Slice index 109
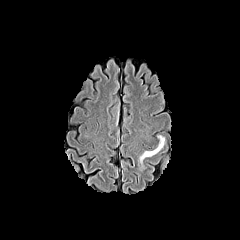
FLAIR magnetic resonance.
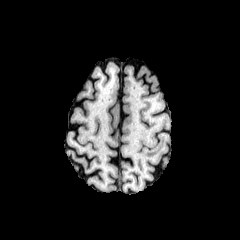
T1-weighted MR image.
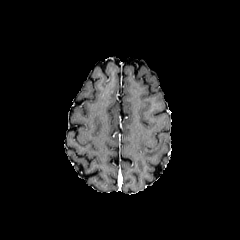
Same slice, post-contrast T1-weighted MR.
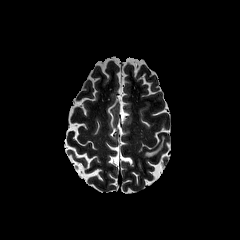
Same slice, T2-weighted MR.
The edema is bounded by x1=139, y1=137, x2=164, y2=163.